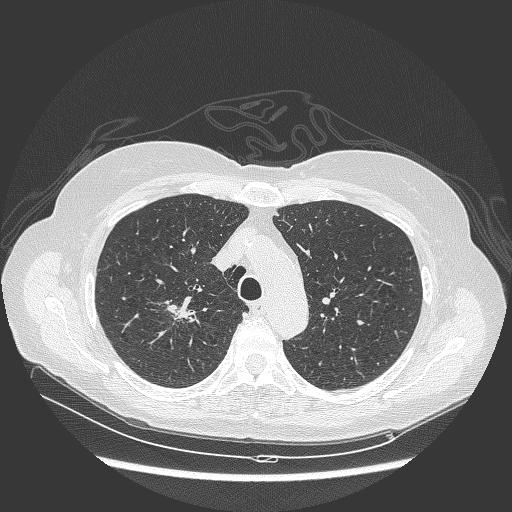

Chest, Computed tomography
<segmentation>
  <lung_tumor>{"x1": 165, "y1": 303, "x2": 195, "y2": 323}</lung_tumor>
</segmentation>